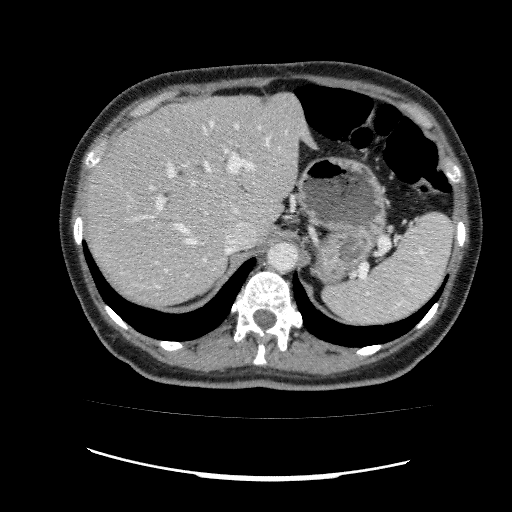

CT; 512x512

Segmented structures:
• liver: left=83, top=92, right=318, bottom=306